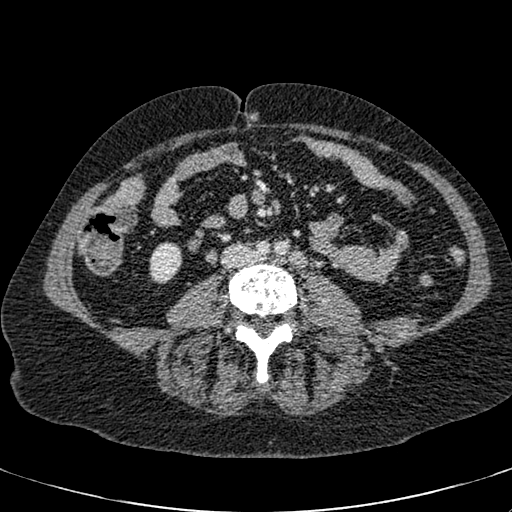 CT image

Annotated regions:
- kidney: left=150, top=243, right=181, bottom=282